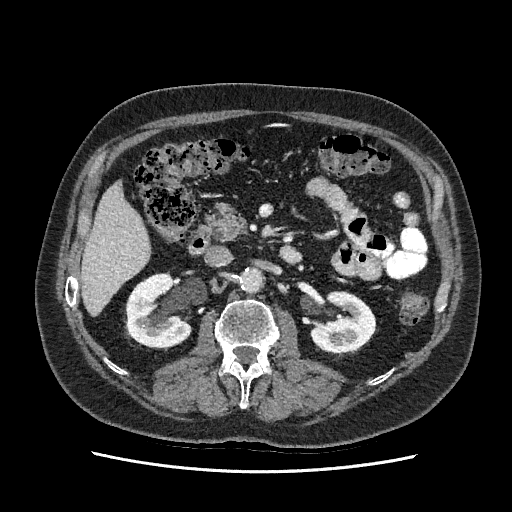

CT, Abdomen

The liver is bounded by 81, 183, 149, 314. 2 kidney regions are bounded by 311, 292, 374, 352; 127, 274, 190, 346.